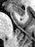
Medial temporal lobe, Magnetic resonance
anterior_hippocampus:
  - 8, 5, 25, 16